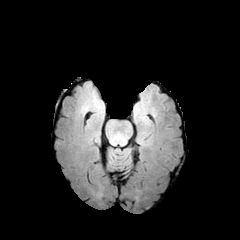
FLAIR MR image.
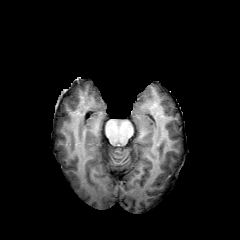
T1-weighted MR image of the same slice.
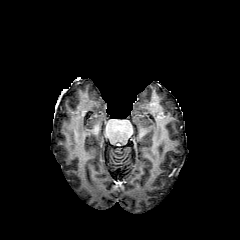
Post-contrast T1-weighted MR.
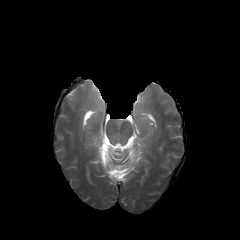
T2-weighted MRI of the same slice.
Findings:
- edema: 96:102:103:110